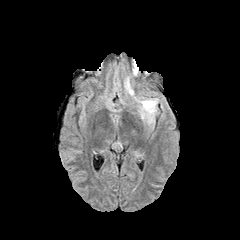
FLAIR MRI.
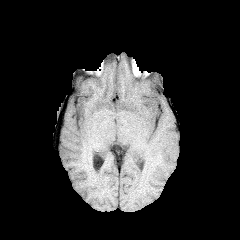
Same slice, T1-weighted MR.
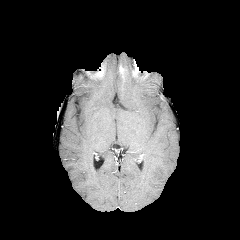
Post-contrast T1-weighted MR image.
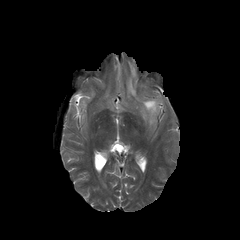
T2-weighted magnetic resonance.
240x240 px.
Edema: bounding box box(126, 77, 159, 125).